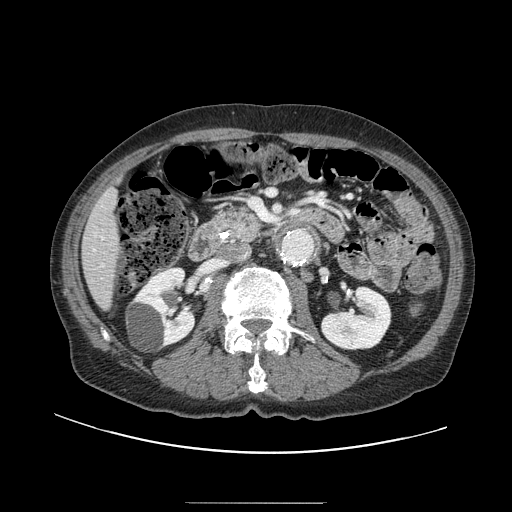
CT
{"pancreas": ["203 206 264 242"]}